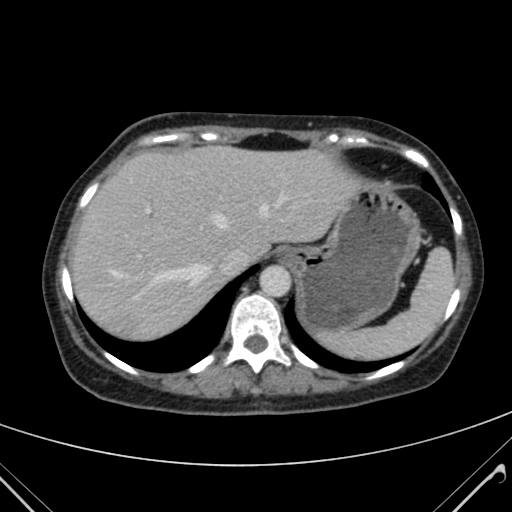

CT image
liver: 73,147,348,339